MR, Slice 8/43, Image size 36x40, Medial temporal lobe

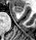

anterior hippocampus: {"x1": 14, "y1": 6, "x2": 23, "y2": 12}